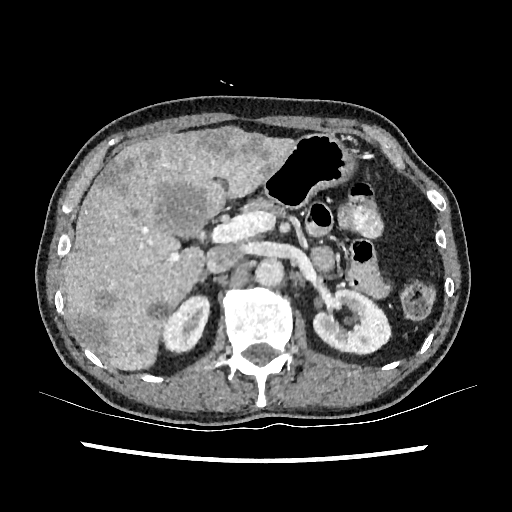
CT. Liver.
The liver is at 65, 128, 296, 369. 3 kidney regions appear at 163, 297, 208, 351; 359, 307, 394, 358; 313, 288, 390, 353. 10 hepatic lesion regions appear at 192, 129, 270, 163; 97, 157, 134, 192; 136, 344, 145, 354; 95, 291, 116, 309; 147, 301, 173, 319; 259, 163, 277, 177; 130, 208, 139, 217; 73, 315, 108, 356; 145, 149, 160, 163; 155, 182, 208, 236.